FLAIR MRI.
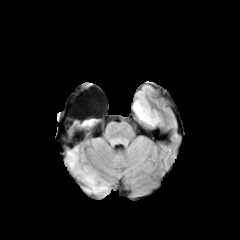
T1-weighted MR.
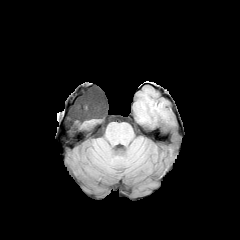
Post-contrast T1-weighted magnetic resonance.
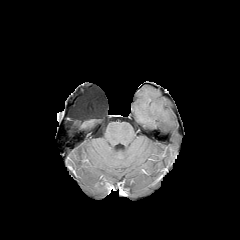
T2-weighted MRI.
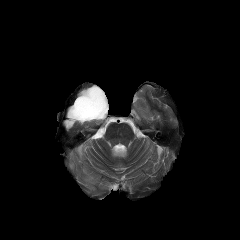
Head.
Edema: rect(81, 119, 97, 126); rect(68, 147, 107, 193).